Head, Field of view 240x240 mm
FLAIR MRI.
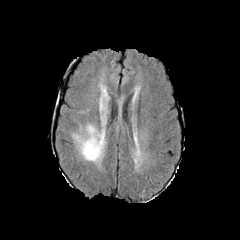
T1-weighted magnetic resonance.
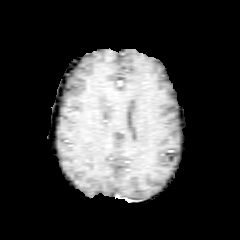
Post-contrast T1-weighted MRI.
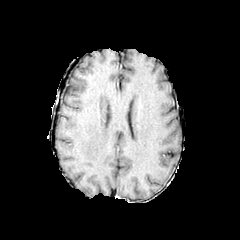
T2-weighted MRI.
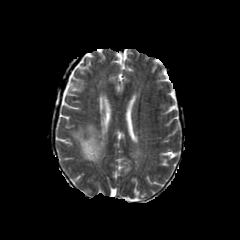
Edema = [74, 125, 105, 161].